240x240 px; Slice 113/155
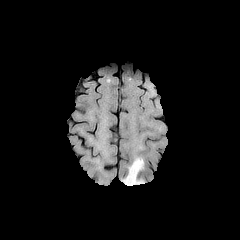
FLAIR magnetic resonance.
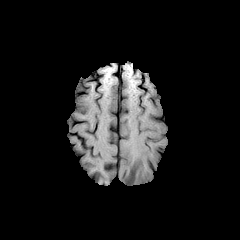
T1-weighted MRI.
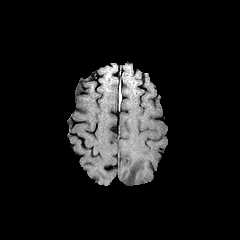
Post-contrast T1-weighted MR image.
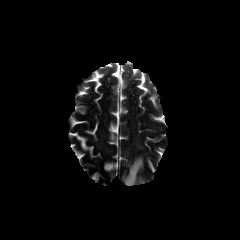
T2-weighted MRI.
Edema: bounding box bbox=[123, 158, 143, 185].